CT image. Image width 358 mm. Abdomen.
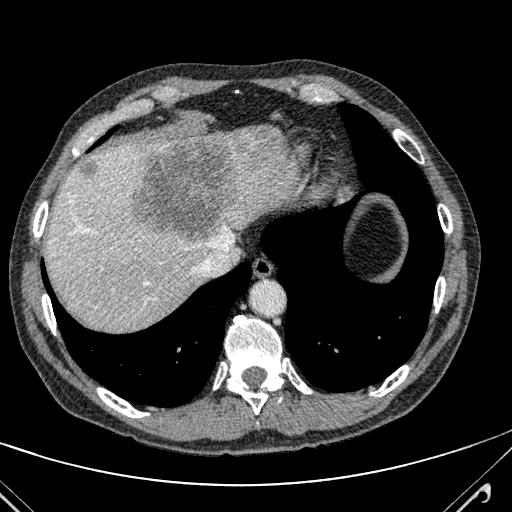

liver:
  - (46,126,292,329)
  - (228,248,239,263)
hepatic_lesion:
  - (133,138,243,242)
  - (79,160,94,177)